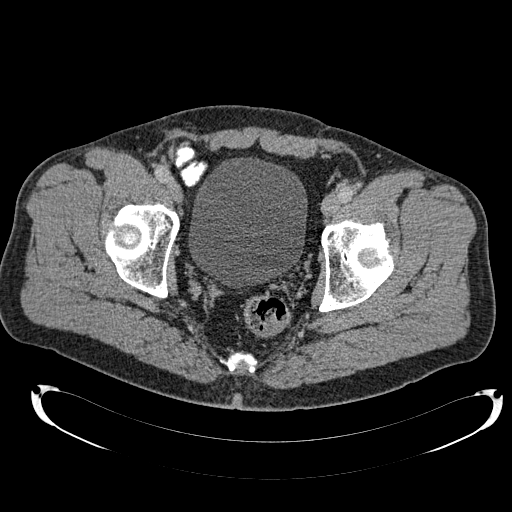 CT slice; 512x512 px

Urinary bladder — rect(188, 157, 307, 287).